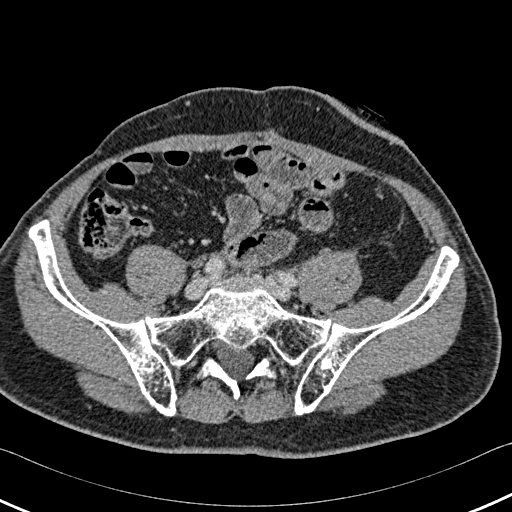 Computed tomography
{"bone": [{"x1": 246, "y1": 359, "x2": 273, "y2": 378}, {"x1": 202, "y1": 359, "x2": 239, "y2": 399}, {"x1": 29, "y1": 220, "x2": 458, "y2": 415}]}